Field of view 500x500 mm. Slice 114/148. CT scan slice.
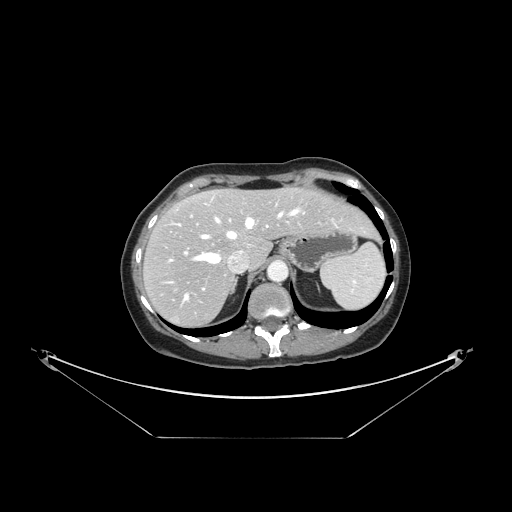
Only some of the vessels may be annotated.
Hepatic vessel — [228,232,235,237], [292,211,296,213], [203,235,206,237], [280,213,281,215], [246,218,253,226].